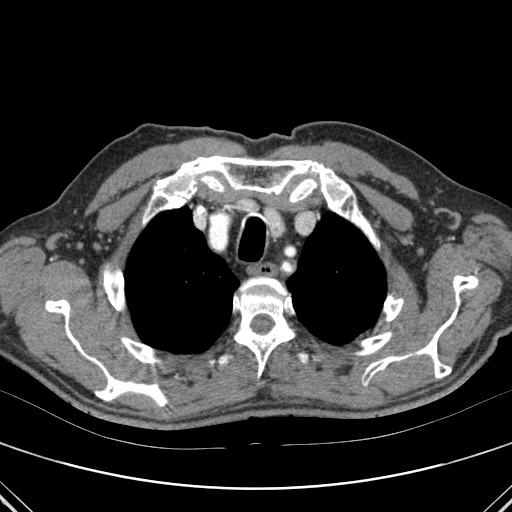
Image size 512x512; CT image; Thorax

Lung: (left=287, top=212, right=386, bottom=344), (left=125, top=207, right=239, bottom=353).
Bone: (left=121, top=337, right=158, bottom=363), (left=45, top=299, right=166, bottom=406), (left=299, top=353, right=307, bottom=362), (left=366, top=354, right=409, bottom=378), (left=233, top=277, right=294, bottom=377), (left=219, top=356, right=228, bottom=364), (left=356, top=332, right=391, bottom=354), (left=289, top=178, right=316, bottom=202), (left=143, top=156, right=379, bottom=247), (left=383, top=295, right=403, bottom=321), (left=416, top=275, right=477, bottom=378), (left=103, top=266, right=124, bottom=310).